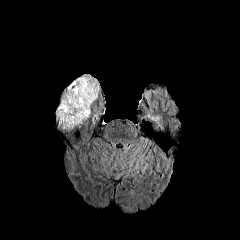
FLAIR MRI.
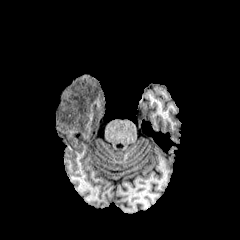
T1-weighted MR of the same slice.
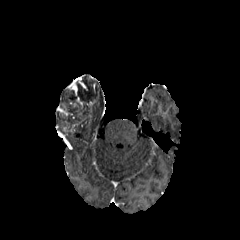
Same slice, post-contrast T1-weighted MR.
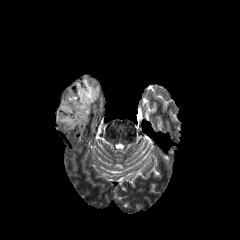
T2-weighted MRI.
{"non-enhancing_tumor_core": ["55:74:101:130"], "enhancing_tumor": ["56:104:72:116", "68:75:85:95", "63:122:81:131"]}